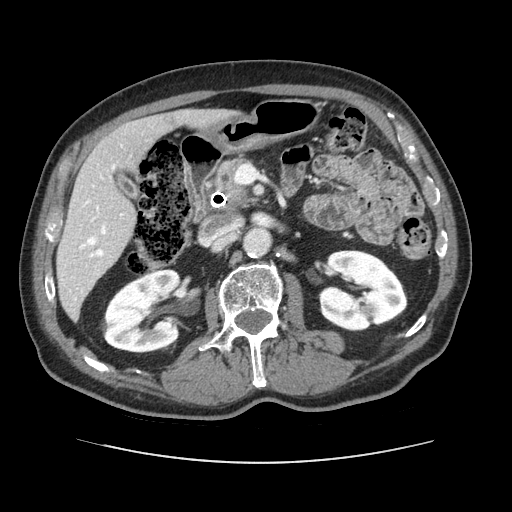
512x512 px; CT image

Findings:
* pancreas: [216,159,242,195]
* pancreatic tumor: [226,183,244,203]